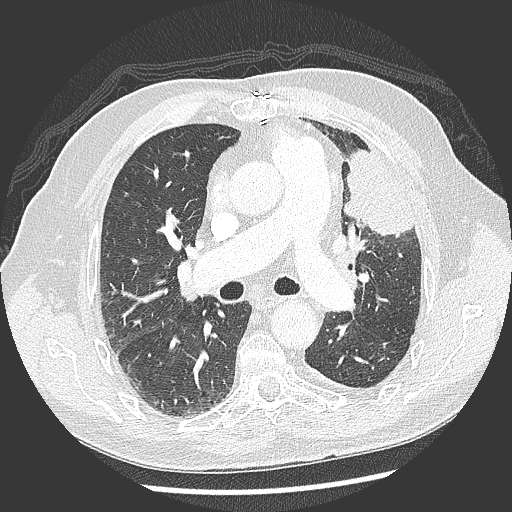

Lung | Computed tomography

{
  "lung_tumor": [
    "region(344, 149, 413, 236)"
  ]
}